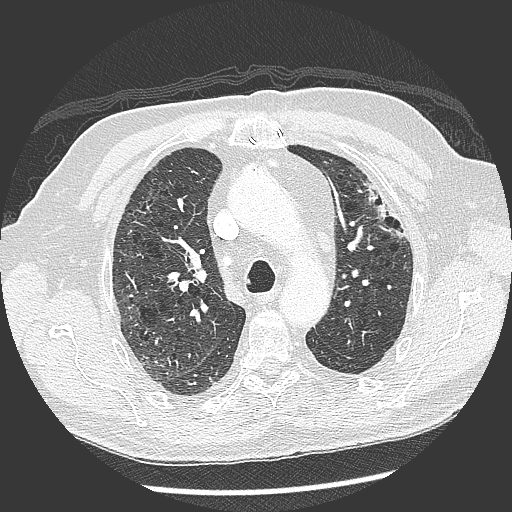
Computed tomography. Lung.
* lung tumor: bbox=[365, 181, 408, 240]